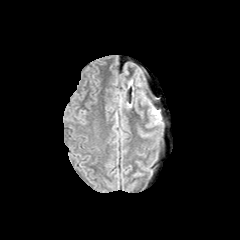
FLAIR MR image.
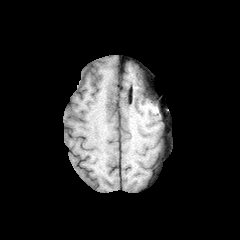
T1-weighted magnetic resonance.
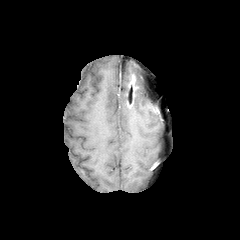
Post-contrast T1-weighted MR image.
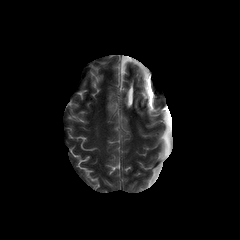
T2-weighted MR image.
edema: [148, 106, 161, 127], [140, 90, 149, 103]